Field of view 382 mm wide, 1.50 mm slice spacing. CT slice.

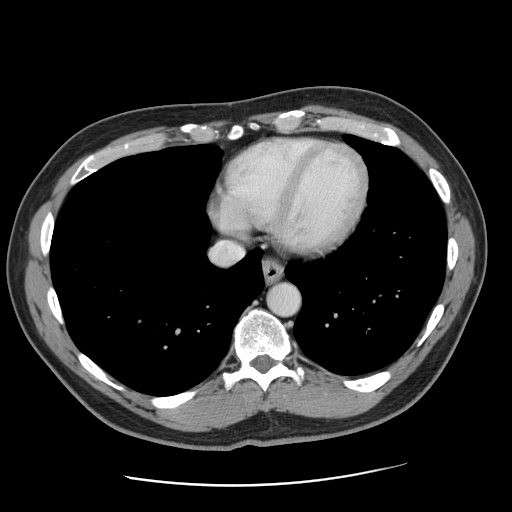
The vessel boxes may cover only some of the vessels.
<segmentation>
  <hepatic_vessel>[210, 244, 236, 264], [235, 244, 239, 246]</hepatic_vessel>
</segmentation>